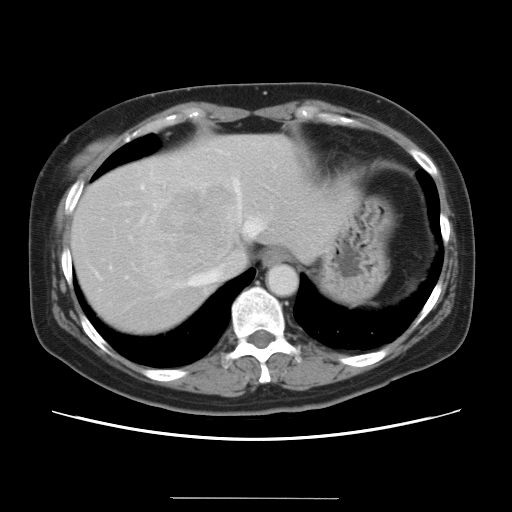 Liver, Computed tomography

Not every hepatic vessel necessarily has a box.
Liver tumor at 156 185 237 272.
Hepatic vessel at 141 186 142 188, 187 263 241 286, 94 271 98 278, 237 218 238 221, 246 217 262 234, 232 178 240 209, 109 267 110 268, 140 219 142 223.